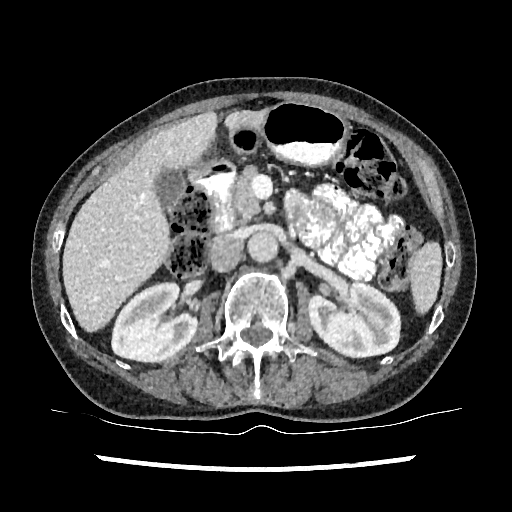

Liver; CT scan slice; Image size 512x512
Liver at rect(64, 112, 214, 330); rect(227, 110, 264, 128).
Kidney at rect(111, 283, 196, 361); rect(310, 284, 399, 356).